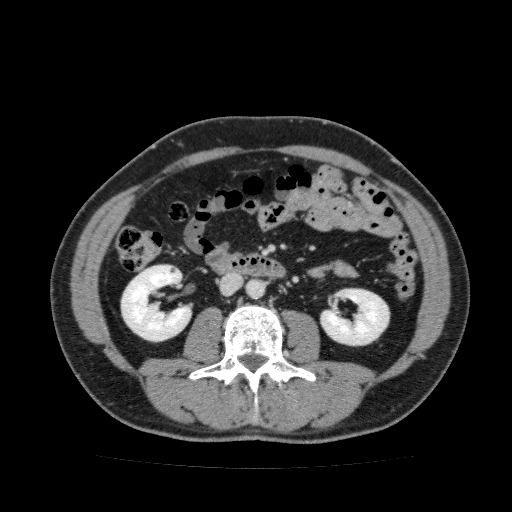 CT slice
Annotated regions:
- kidney: x1=121 y1=265 x2=191 y2=341, x1=321 y1=289 x2=388 y2=344